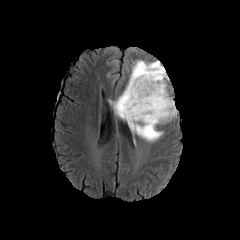
FLAIR MR.
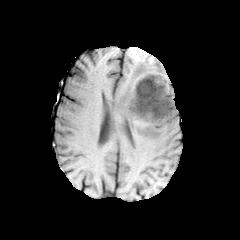
Same slice, T1-weighted MR image.
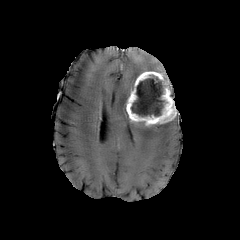
Post-contrast T1-weighted magnetic resonance.
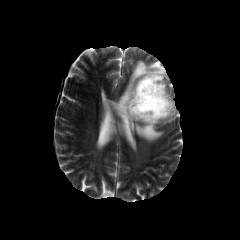
T2-weighted magnetic resonance.
240x240 px; Brain
Non-enhancing tumor core: left=131, top=75, right=164, bottom=116.
Enhancing tumor: left=125, top=71, right=176, bottom=126.
Edema: left=108, top=59, right=169, bottom=142.